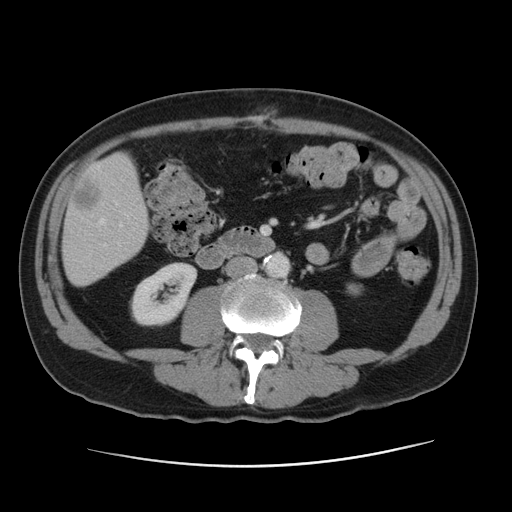 CT
Liver lesion = x1=73 y1=181 x2=103 y2=209.
Liver = x1=63 y1=154 x2=147 y2=283.
Kidney = x1=132 y1=264 x2=195 y2=324.